Image size 512x512; Computed tomography 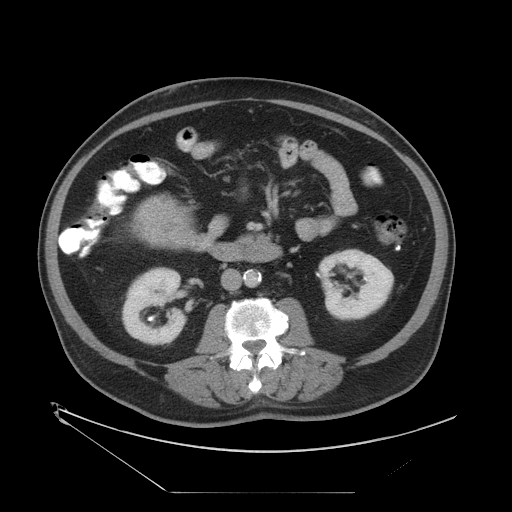 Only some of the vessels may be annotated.
<segmentation>
  <liver_tumor>158, 217, 175, 234</liver_tumor>
</segmentation>